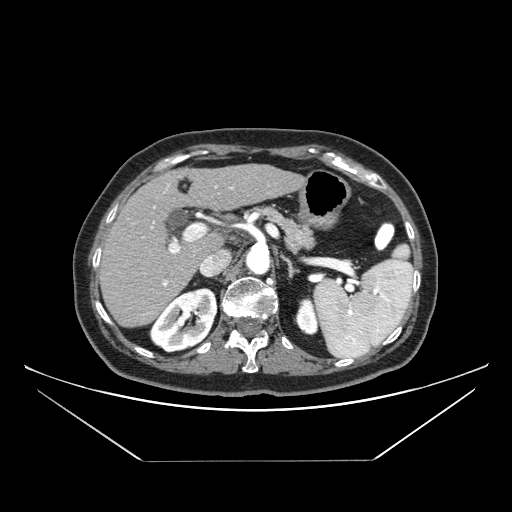 CT image
Pancreas: {"x1": 243, "y1": 205, "x2": 314, "y2": 252}.